Computed tomography, Field of view 700 mm wide, 2.50 mm slice spacing, Liver, Image size 512x512
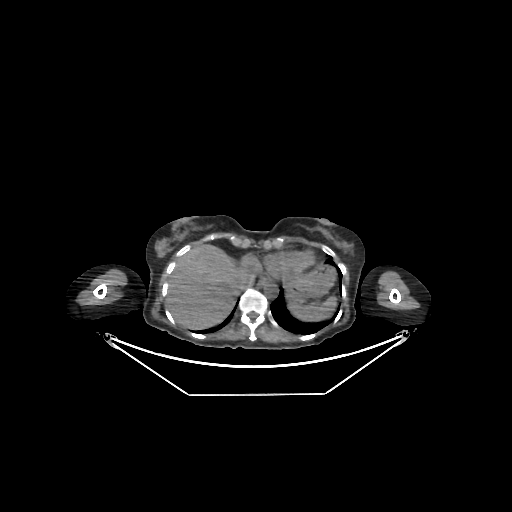

The liver is located at left=166, top=245, right=254, bottom=329.